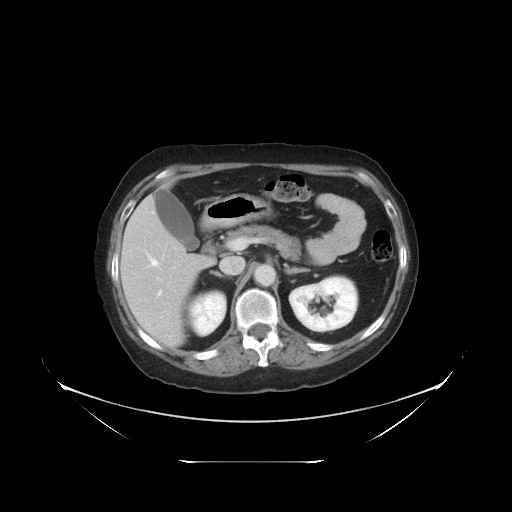 Abdomen. Computed tomography.

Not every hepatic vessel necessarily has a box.
4 hepatic vessel regions are bounded by [146,253,157,266], [158,290,161,295], [220,256,245,273], [157,278,160,280].